Hippocampus; MR image; Slice 20/40; Image size 36x50 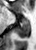 Posterior hippocampus — [16, 22, 29, 37].
Anterior hippocampus — [22, 19, 28, 21].